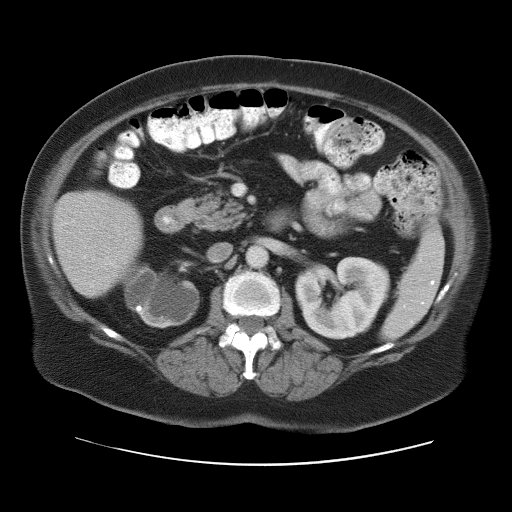
CT image | 512x512 px

- spleen: box(383, 229, 444, 337)